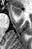 MRI, 32x49, Hippocampus
{"anterior_hippocampus": [{"x1": 12, "y1": 6, "x2": 21, "y2": 15}]}